CT slice. Slice 346 of 466. 512x512. 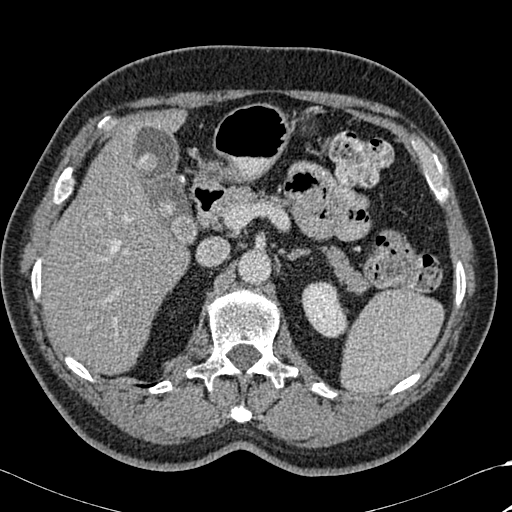

Bone: {"x1": 392, "y1": 374, "x2": 418, "y2": 393}, {"x1": 66, "y1": 357, "x2": 91, "y2": 380}, {"x1": 456, "y1": 262, "x2": 465, "y2": 304}, {"x1": 231, "y1": 406, "x2": 250, "y2": 421}, {"x1": 31, "y1": 260, "x2": 40, "y2": 297}, {"x1": 187, "y1": 288, "x2": 297, "y2": 389}, {"x1": 312, "y1": 383, "x2": 335, "y2": 397}, {"x1": 149, "y1": 381, "x2": 171, "y2": 393}, {"x1": 431, "y1": 176, "x2": 447, "y2": 200}, {"x1": 54, "y1": 168, "x2": 71, "y2": 203}.
Kidney: {"x1": 303, "y1": 283, "x2": 344, "y2": 336}.
Liver: {"x1": 148, "y1": 110, "x2": 184, "y2": 132}, {"x1": 41, "y1": 122, "x2": 188, "y2": 374}.